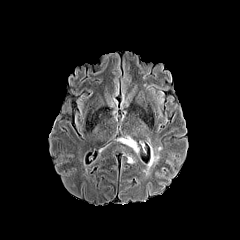
FLAIR MR image.
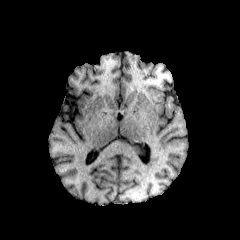
T1-weighted magnetic resonance.
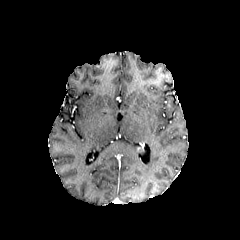
Post-contrast T1-weighted MRI of the same slice.
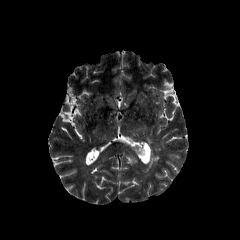
T2-weighted magnetic resonance.
Image size 240x240
{
  "edema": [
    "bbox(142, 139, 161, 175)",
    "bbox(123, 153, 134, 164)"
  ]
}